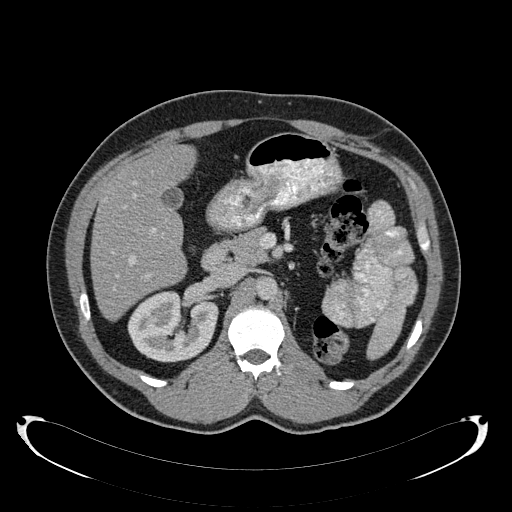
512x512, CT
liver:
  - (x1=90, y1=145, x2=193, y2=319)
kidney:
  - (x1=128, y1=290, x2=217, y2=361)